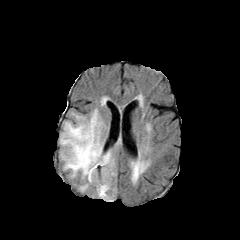
FLAIR magnetic resonance.
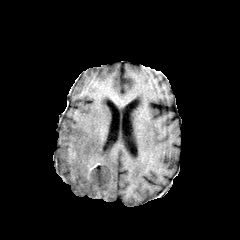
Same slice, T1-weighted MR image.
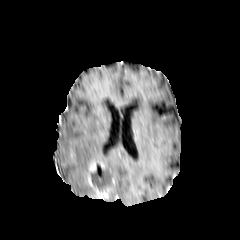
Post-contrast T1-weighted MR image.
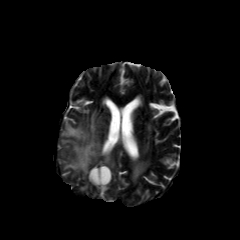
T2-weighted MR.
Image size 240x240; Brain
Enhancing tumor — x1=89, y1=162, x2=95, y2=171; x1=96, y1=189, x2=107, y2=197.
Edema — x1=60, y1=109, x2=115, y2=192; x1=133, y1=163, x2=142, y2=177.
Non-enhancing tumor core — x1=88, y1=163, x2=110, y2=195.